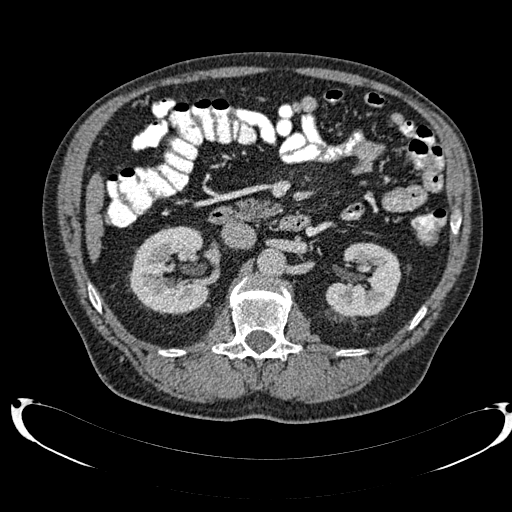
CT slice | 512x512 px
2 kidney regions are located at {"x1": 130, "y1": 226, "x2": 220, "y2": 313}, {"x1": 326, "y1": 243, "x2": 400, "y2": 317}. The liver is bounded by {"x1": 85, "y1": 173, "x2": 102, "y2": 260}.